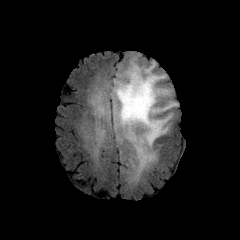
FLAIR magnetic resonance.
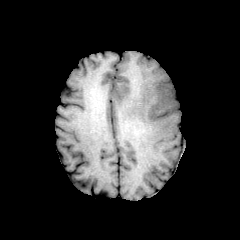
Same slice, T1-weighted MR.
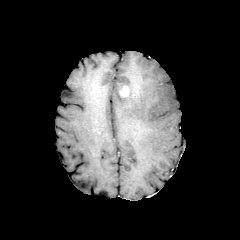
Post-contrast T1-weighted MR.
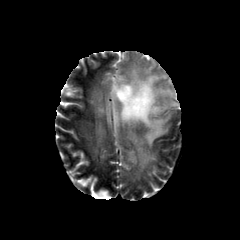
T2-weighted magnetic resonance.
240x240 px
- non-enhancing tumor core: <box>118,64,146,90</box>, <box>152,84,169,95</box>, <box>123,120,149,140</box>
- edema: <box>94,58,177,171</box>
- enhancing tumor: <box>120,86,127,96</box>